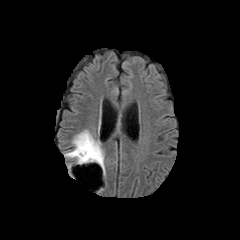
FLAIR MR.
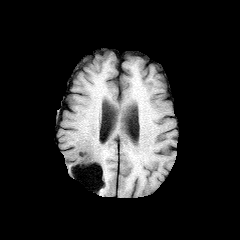
T1-weighted magnetic resonance.
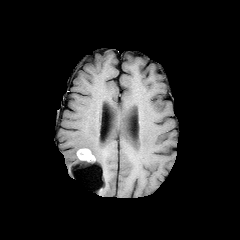
Same slice, post-contrast T1-weighted magnetic resonance.
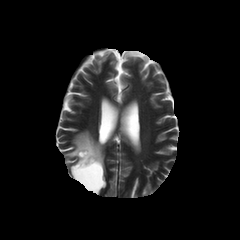
T2-weighted MR image.
Head
The edema is at l=65, t=130, r=105, b=177. The non-enhancing tumor core is located at l=74, t=146, r=102, b=177. The enhancing tumor lies within l=76, t=148, r=95, b=161.